Head | Image size 240x240 | Slice 115/155
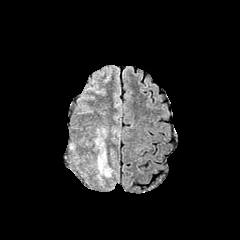
FLAIR MRI.
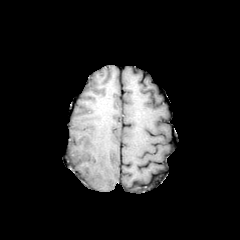
T1-weighted magnetic resonance of the same slice.
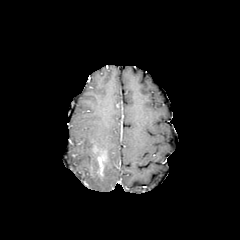
Post-contrast T1-weighted magnetic resonance of the same slice.
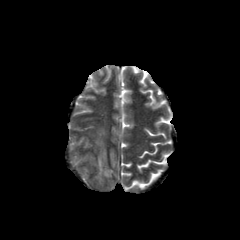
T2-weighted MRI.
enhancing_tumor:
  - x1=97 y1=157 x2=102 y2=175
edema:
  - x1=98 y1=150 x2=110 y2=176